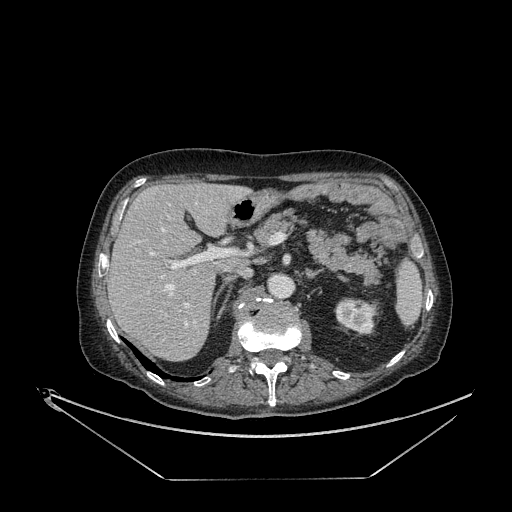

Computed tomography
liver: 108 183 251 360 | kidney: 336 299 375 333